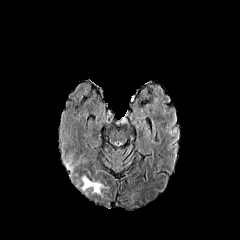
FLAIR magnetic resonance.
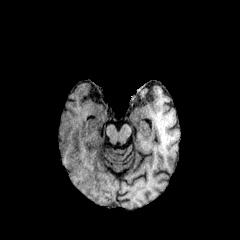
T1-weighted magnetic resonance.
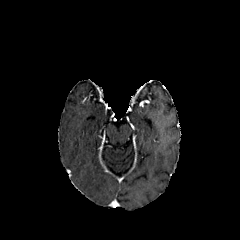
Post-contrast T1-weighted MRI.
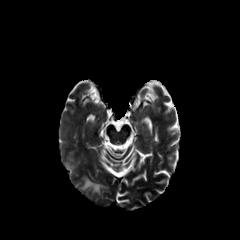
T2-weighted MR.
<segmentation>
  <edema>l=81, t=176, r=103, b=194</edema>
</segmentation>